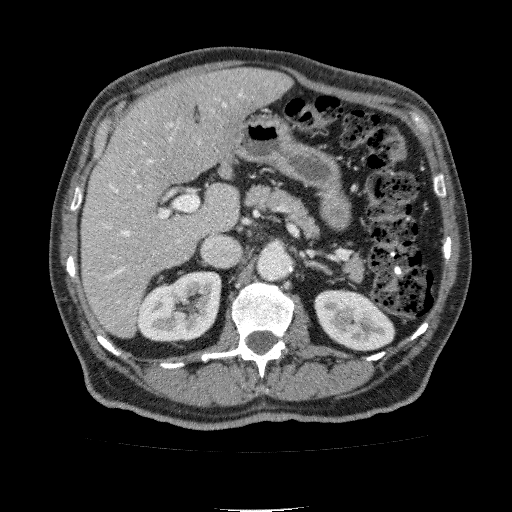

Abdomen | CT slice
2 kidney regions are located at l=316, t=291, r=393, b=349; l=137, t=272, r=220, b=340. The liver is bounded by l=83, t=68, r=291, b=337.